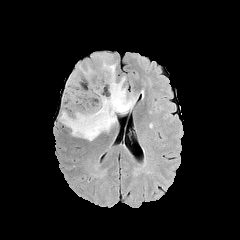
FLAIR MRI.
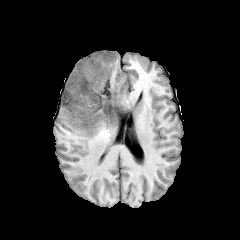
T1-weighted MR image of the same slice.
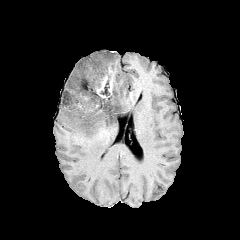
Same slice, post-contrast T1-weighted MR image.
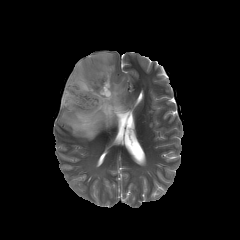
T2-weighted MRI.
Head
Annotated regions:
* enhancing tumor: <box>97,76,107,99</box>
* non-enhancing tumor core: <box>102,66,114,90</box>, <box>98,86,118,115</box>
* edema: <box>60,53,138,140</box>